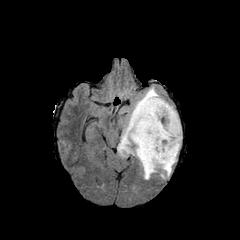
FLAIR magnetic resonance.
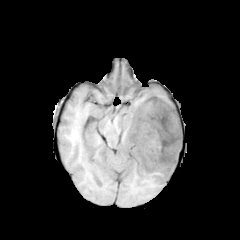
Same slice, T1-weighted MRI.
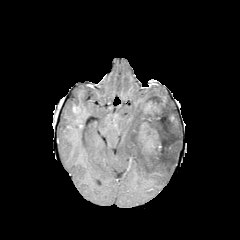
Post-contrast T1-weighted magnetic resonance.
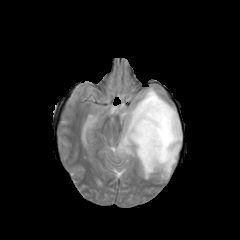
Same slice, T2-weighted magnetic resonance.
240x240, Brain
Segmented structures:
* non-enhancing tumor core: x1=137 y1=94 x2=178 y2=158
* edema: x1=117 y1=87 x2=181 y2=179
* enhancing tumor: x1=139 y1=123 x2=161 y2=151, x1=144 y1=101 x2=158 y2=113